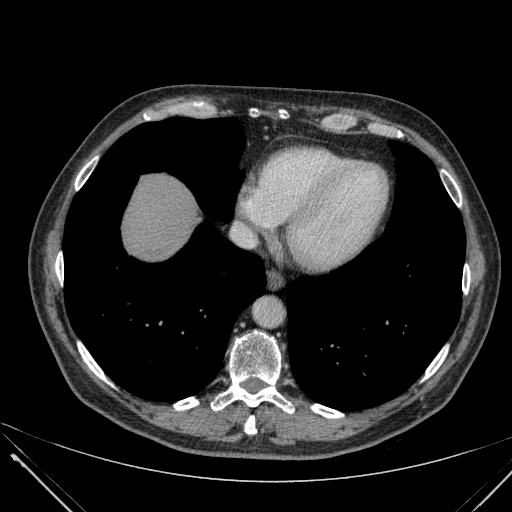

Liver; 512x512 px; CT
Liver: bounding box (x1=123, y1=175, x2=201, y2=258).